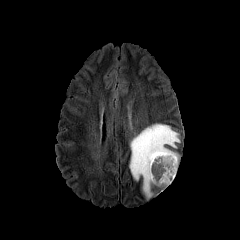
FLAIR MR.
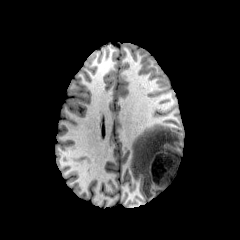
T1-weighted MR.
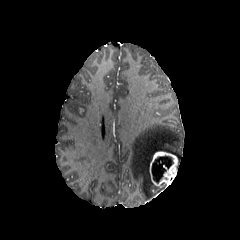
Post-contrast T1-weighted MRI of the same slice.
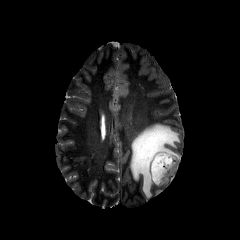
T2-weighted MRI.
Image size 240x240 | Head
<segmentation>
  <enhancing_tumor><bbox>149, 151, 178, 188</bbox></enhancing_tumor>
  <non-enhancing_tumor_core><bbox>153, 184, 166, 192</bbox>, <bbox>151, 157, 173, 183</bbox></non-enhancing_tumor_core>
  <edema><bbox>129, 123, 179, 200</bbox></edema>
</segmentation>